T2-weighted MR image.
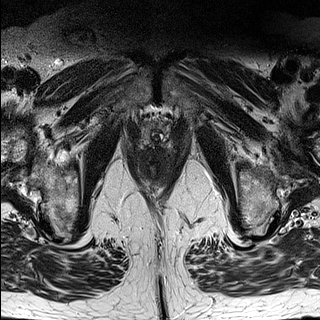
ADC MRI.
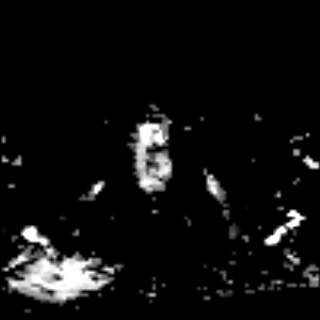
Prostate, 320x320 px
The prostate is bounded by (145, 124, 169, 143).